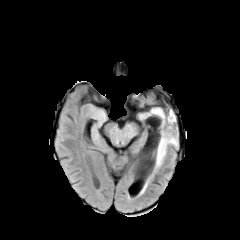
FLAIR MRI.
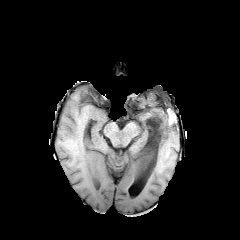
T1-weighted MRI.
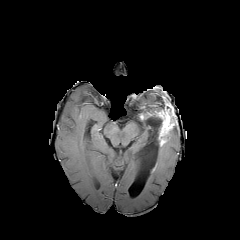
Post-contrast T1-weighted MR of the same slice.
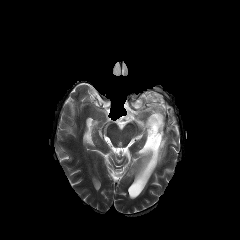
T2-weighted MR image of the same slice.
Brain; 240x240
non-enhancing_tumor_core:
  - 154, 132, 162, 155
  - 156, 116, 162, 131
  - 148, 104, 166, 113
enhancing_tumor:
  - 153, 108, 175, 145
edema:
  - 154, 125, 178, 169